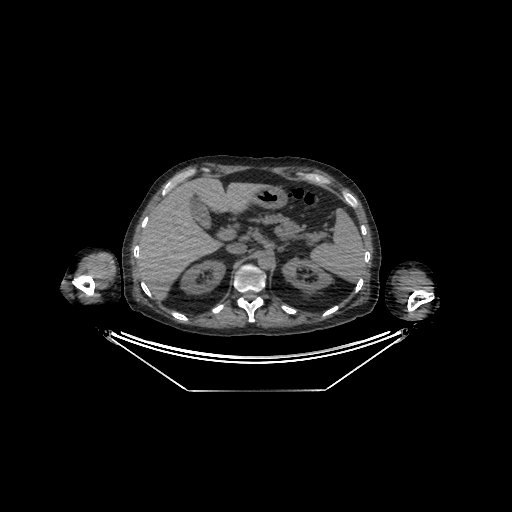 Image size 512x512. CT slice. The liver is bounded by (136, 176, 269, 300). 2 kidney regions are located at (180, 260, 225, 294), (282, 257, 333, 294).